Liver; Computed tomography; Field of view 358 mm wide, 1.50 mm slice spacing

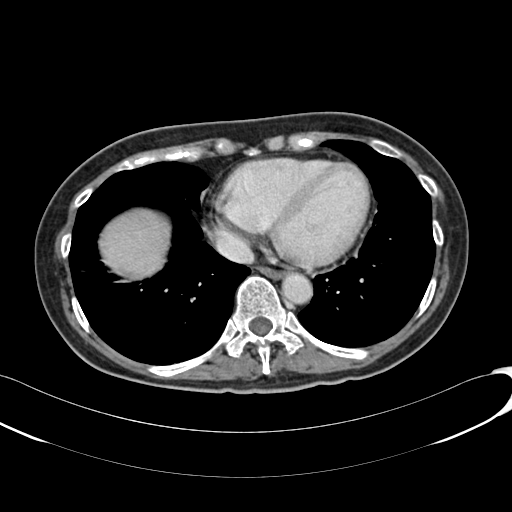 Liver: bounding box 102 211 165 274.